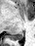

35x46 px. Hippocampus. MR image. Segmented structures:
• posterior hippocampus: box(10, 31, 24, 40)